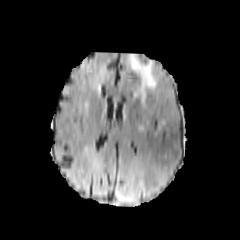
FLAIR MR image.
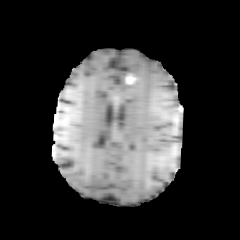
T1-weighted magnetic resonance.
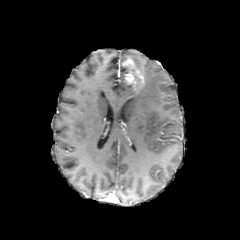
Same slice, post-contrast T1-weighted MR.
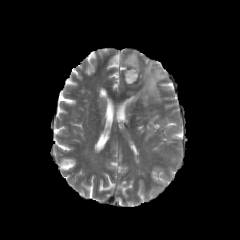
Same slice, T2-weighted MR image.
Image size 240x240.
<segmentation>
  <edema>bbox=[127, 52, 163, 105]</edema>
  <enhancing_tumor>bbox=[122, 56, 145, 89]</enhancing_tumor>
</segmentation>